FLAIR MR image.
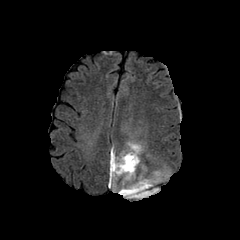
T1-weighted MRI.
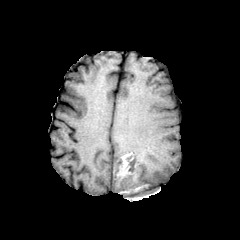
Post-contrast T1-weighted magnetic resonance.
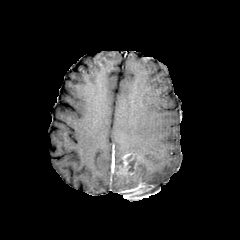
T2-weighted magnetic resonance.
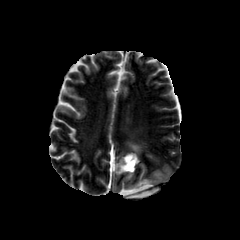
Image size 240x240
enhancing tumor: (111,152,114,173), (119,182,146,197) | edema: (108,142,155,191) | non-enhancing tumor core: (114,154,133,175), (136,181,152,196)